Slice index 20, Magnetic resonance, Medial temporal lobe

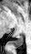
Segmented structures:
* posterior hippocampus: <box>9,34,23,47</box>